Brain
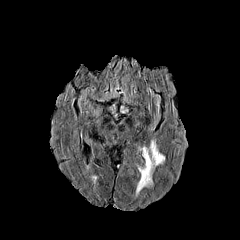
FLAIR MR image.
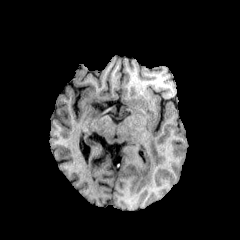
T1-weighted MR image of the same slice.
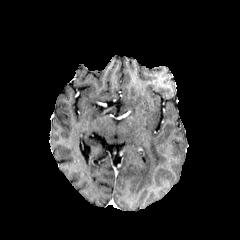
Post-contrast T1-weighted MR of the same slice.
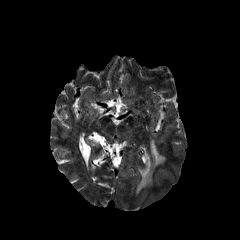
T2-weighted MR of the same slice.
edema: (x1=135, y1=140, x2=165, y2=196)